512x512 px. CT image. Abdomen. Slice 23 of 50. Field of view 422x422 mm.
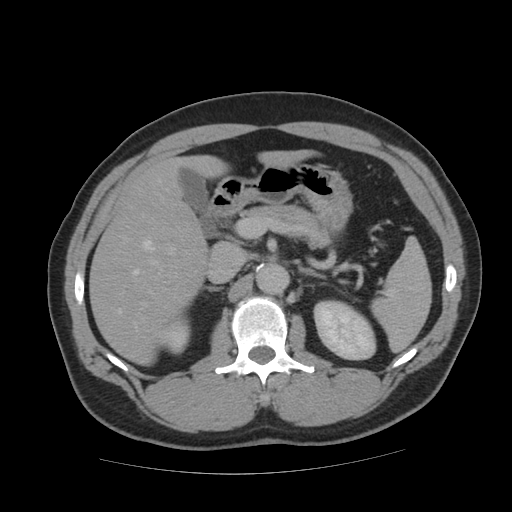

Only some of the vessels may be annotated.
Findings:
* hepatic vessel: 142,239,154,251; 169,248,174,253; 151,261,157,263; 131,268,143,275